CT slice, Image size 512x512, Abdomen

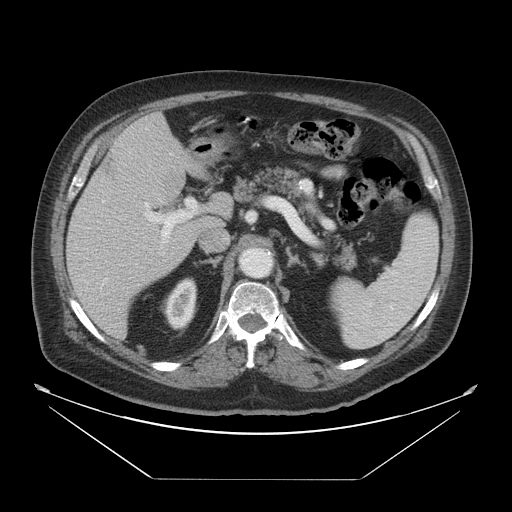 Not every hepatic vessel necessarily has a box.
Liver tumor — x1=162, y1=167, x2=185, y2=197; x1=98, y1=151, x2=122, y2=184.
Hepatic vessel — x1=161, y1=252, x2=164, y2=254; x1=144, y1=199, x2=196, y2=249; x1=196, y1=228, x2=227, y2=250.